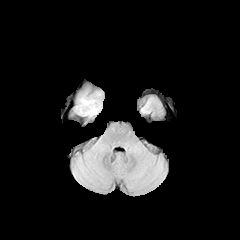
FLAIR MRI.
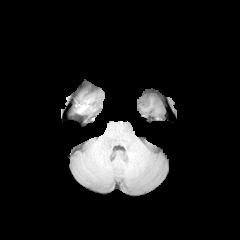
T1-weighted magnetic resonance of the same slice.
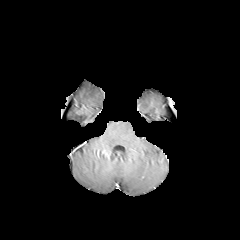
Same slice, post-contrast T1-weighted magnetic resonance.
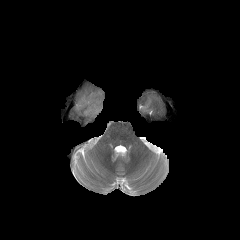
T2-weighted MRI.
Brain, Image size 240x240
The edema appears at 74:92:102:117.